CT image, Slice 242/343

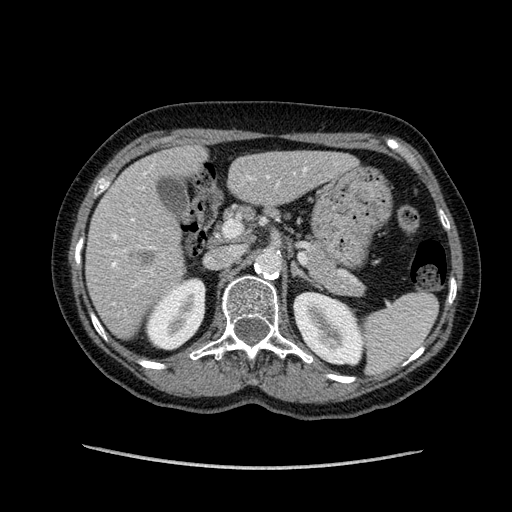

{"kidney": ["[148,280,204,348]", "[294,293,362,363]"], "liver": ["[230,151,346,202]", "[86,150,198,329]"], "liver_lesion": ["[135,250,155,265]"]}